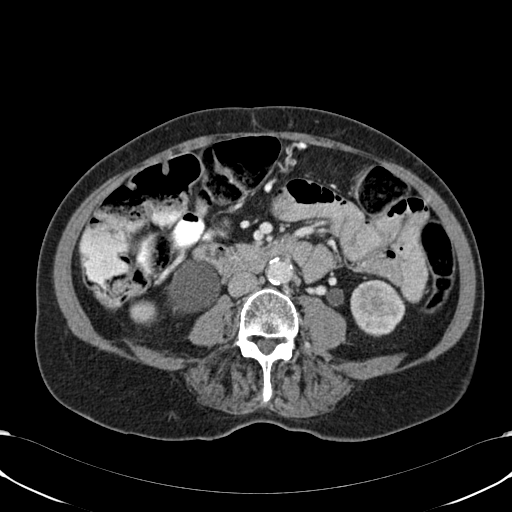

CT slice
3 kidney regions appear at x1=351, y1=280, x2=404, y2=334; x1=131, y1=300, x2=158, y2=322; x1=176, y1=291, x2=218, y2=312.